Liver. 512x512 px. Slice 55 of 134. CT slice.

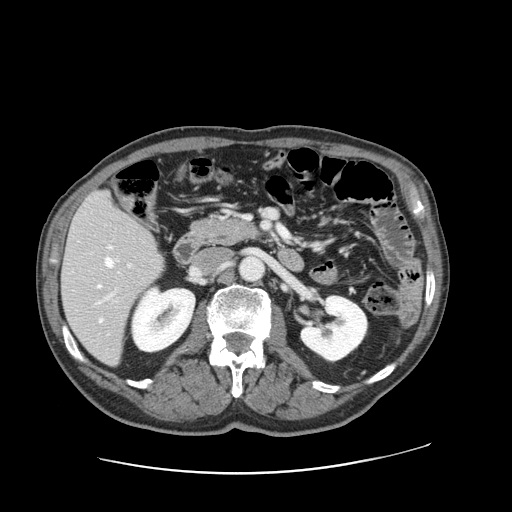

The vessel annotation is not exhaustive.
{"hepatic_vessel": ["[107,294,112,297]", "[96,301,100,303]", "[108,246,112,248]", "[100,319,102,321]", "[105,258,112,266]", "[97,285,100,287]"]}